Brain
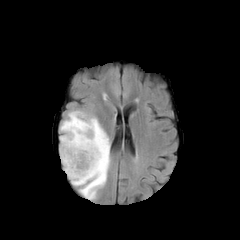
FLAIR MR image.
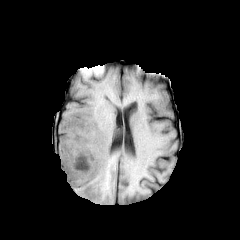
Same slice, T1-weighted MR image.
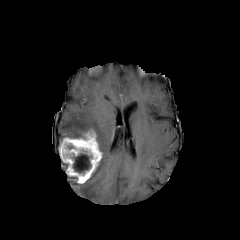
Same slice, post-contrast T1-weighted MR.
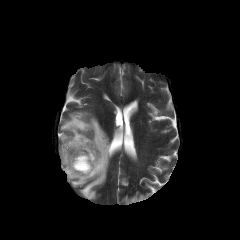
Same slice, T2-weighted MR image.
Segmented structures:
- enhancing tumor: <bbox>59, 131, 103, 185</bbox>
- edema: <bbox>60, 111, 110, 199</bbox>
- non-enhancing tumor core: <bbox>73, 154, 90, 172</bbox>